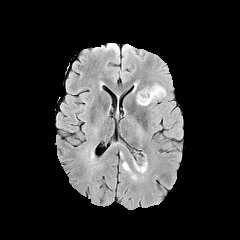
FLAIR MR image.
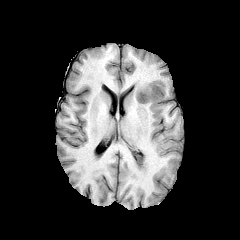
T1-weighted MRI.
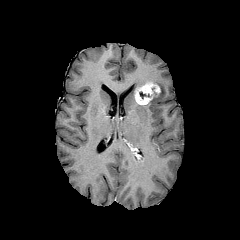
Post-contrast T1-weighted MRI of the same slice.
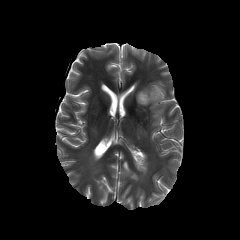
T2-weighted MR image.
Head.
<segmentation>
  <enhancing_tumor>{"x1": 134, "y1": 82, "x2": 160, "y2": 104}</enhancing_tumor>
  <edema>{"x1": 147, "y1": 83, "x2": 166, "y2": 104}, {"x1": 131, "y1": 152, "x2": 147, "y2": 173}, {"x1": 122, "y1": 161, "x2": 143, "y2": 181}</edema>
  <non-enhancing_tumor_core>{"x1": 139, "y1": 87, "x2": 161, "y2": 99}</non-enhancing_tumor_core>
</segmentation>